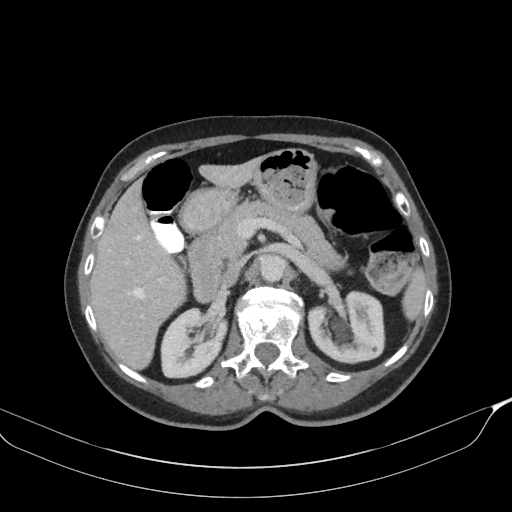 Abdomen, 512x512, CT image
Segmented structures:
- pancreas: region(216, 202, 336, 272)